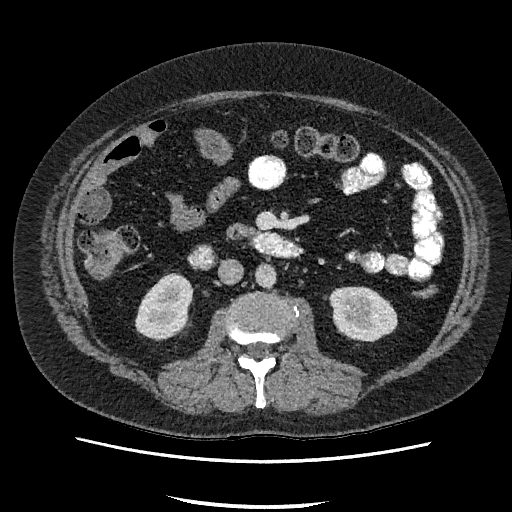 CT slice. Abdomen. Kidney at (x1=136, y1=276, x2=192, y2=337), (x1=331, y1=288, x2=396, y2=340).